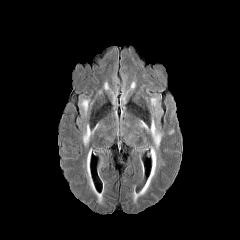
FLAIR MR.
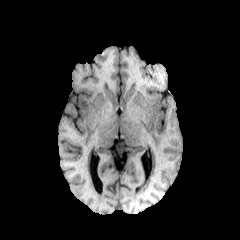
T1-weighted magnetic resonance.
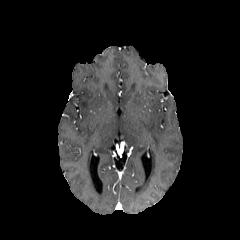
Post-contrast T1-weighted MR of the same slice.
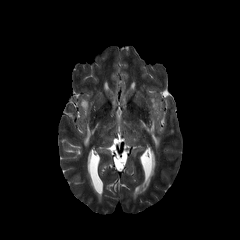
T2-weighted MRI.
Head, 240x240
edema:
  - x1=86, y1=150, x2=103, y2=203
  - x1=82, y1=100, x2=88, y2=115
  - x1=149, y1=119, x2=161, y2=149
  - x1=132, y1=147, x2=156, y2=202
  - x1=82, y1=124, x2=98, y2=146